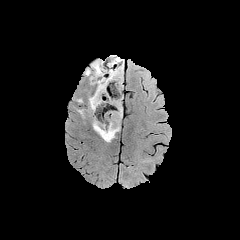
FLAIR MRI.
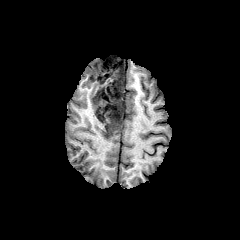
T1-weighted MR.
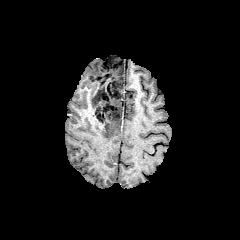
Same slice, post-contrast T1-weighted magnetic resonance.
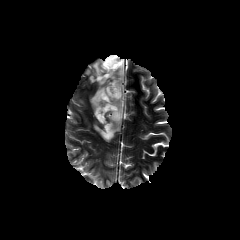
T2-weighted MRI.
{
  "edema": [
    "(85, 60, 121, 114)",
    "(118, 62, 123, 91)",
    "(93, 110, 121, 142)"
  ],
  "non-enhancing_tumor_core": [
    "(97, 58, 121, 89)",
    "(97, 88, 105, 99)",
    "(111, 104, 121, 120)"
  ]
}